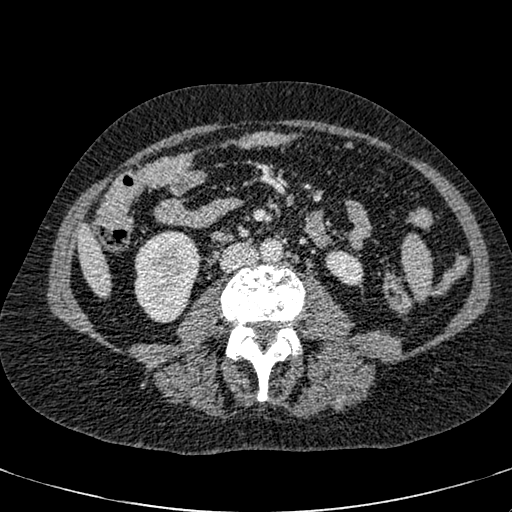

Image size 512x512 | Liver | CT image
Annotated regions:
* liver: [x1=76, y1=226, x2=110, y2=293]
* kidney: [x1=135, y1=232, x2=199, y2=322], [x1=326, y1=251, x2=356, y2=283]